FLAIR magnetic resonance.
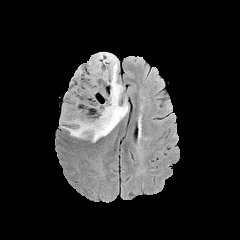
T1-weighted MR.
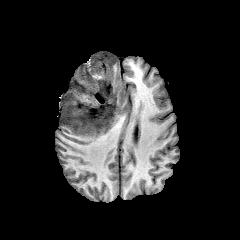
Post-contrast T1-weighted MR.
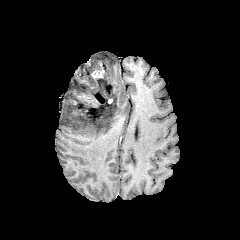
T2-weighted MRI.
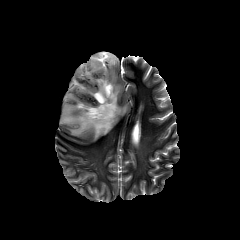
2 non-enhancing tumor core regions are bounded by (left=91, top=53, right=110, bottom=79), (left=78, top=94, right=115, bottom=126). The enhancing tumor is bounded by (left=92, top=68, right=104, bottom=77). 2 edema regions are bounded by (left=100, top=107, right=108, bottom=117), (left=61, top=52, right=129, bottom=141).